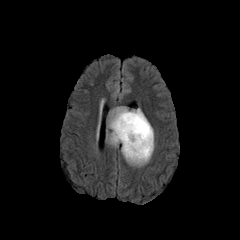
FLAIR magnetic resonance.
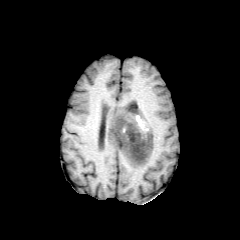
T1-weighted magnetic resonance.
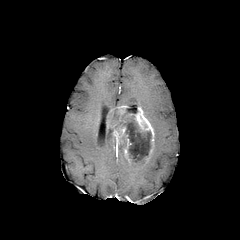
Post-contrast T1-weighted MR image.
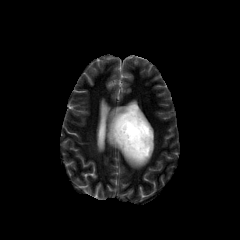
T2-weighted MR image.
{
  "enhancing_tumor": [
    "[113, 127, 131, 161]",
    "[134, 107, 154, 145]",
    "[117, 106, 128, 115]"
  ],
  "edema": [
    "[122, 135, 155, 167]"
  ],
  "non-enhancing_tumor_core": [
    "[118, 136, 126, 153]",
    "[106, 107, 152, 163]"
  ]
}